Slice index 32 | CT slice
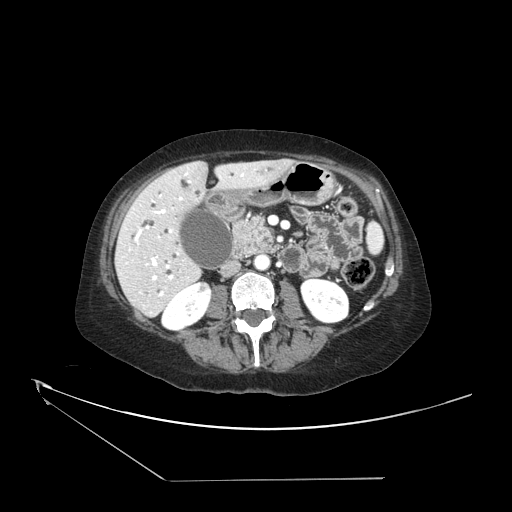
pancreas: region(233, 215, 276, 255)